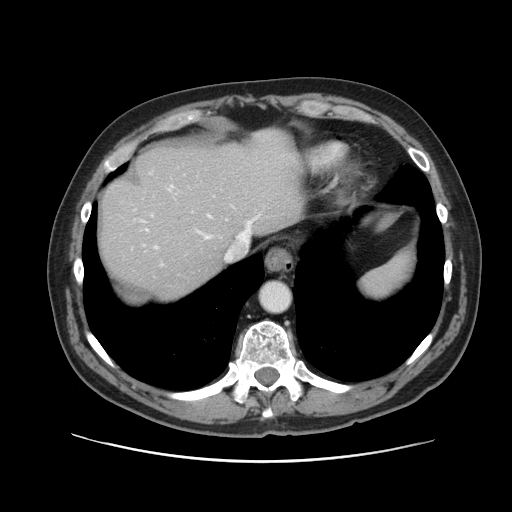
Liver, CT image, 512x512
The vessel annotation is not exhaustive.
{"liver_tumor": ["<bbox>247, 142, 258, 153</bbox>"], "hepatic_vessel": ["<bbox>208, 215, 210, 216</bbox>", "<bbox>146, 229, 147, 231</bbox>", "<bbox>151, 214, 152, 216</bbox>", "<bbox>168, 185, 172, 190</bbox>", "<bbox>154, 246, 157, 248</bbox>", "<bbox>140, 220, 144, 221</bbox>", "<bbox>247, 220, 251, 227</bbox>"]}